Image width 240 mm.
FLAIR MR image.
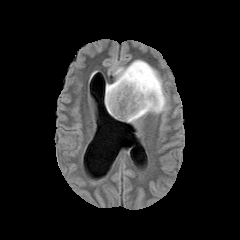
T1-weighted magnetic resonance.
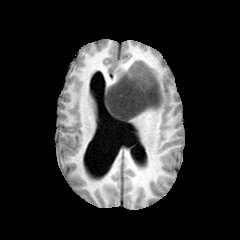
Post-contrast T1-weighted MRI.
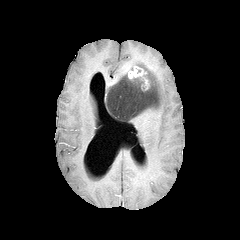
T2-weighted magnetic resonance.
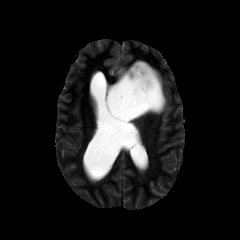
{"edema": ["bbox=[105, 58, 168, 123]"], "enhancing_tumor": ["bbox=[122, 63, 150, 90]"], "non-enhancing_tumor_core": ["bbox=[105, 63, 161, 122]"]}